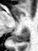 Hippocampus | MRI slice | 38x51

Annotated regions:
- posterior hippocampus: {"x1": 12, "y1": 29, "x2": 28, "y2": 43}